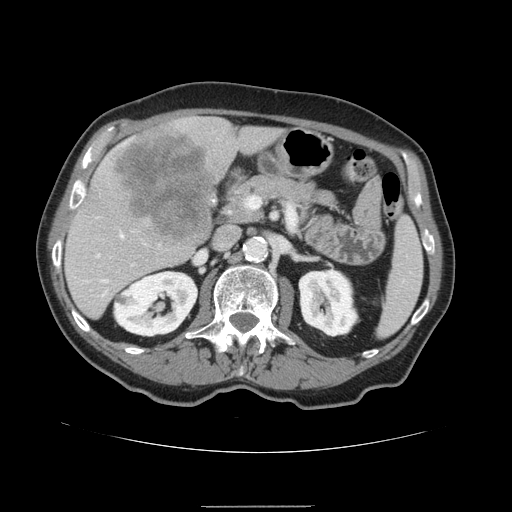

Abdomen. CT scan slice. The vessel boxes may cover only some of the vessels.
The liver tumor is located at (112, 126, 216, 242). 2 hepatic vessel regions appear at (120, 234, 123, 237), (247, 196, 255, 208).